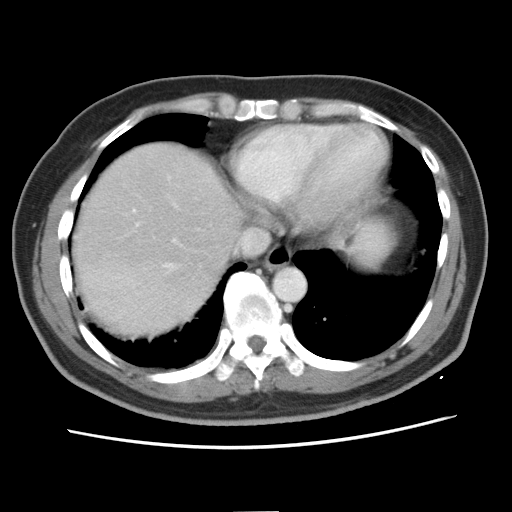

Computed tomography. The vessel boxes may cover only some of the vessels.
Hepatic vessel: 136:223:138:225, 173:240:174:241, 133:209:135:212.